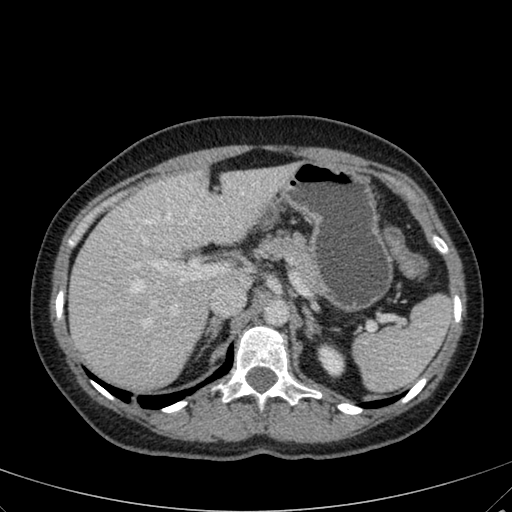

512x512. CT scan slice.

Segmented structures:
• kidney: box(321, 349, 342, 372)
• liver: box(68, 165, 295, 387)
• liver lesion: box(201, 170, 209, 179)